FLAIR magnetic resonance.
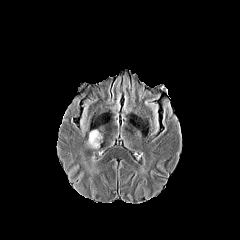
T1-weighted magnetic resonance.
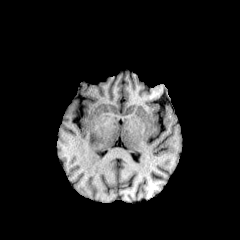
Post-contrast T1-weighted MR image.
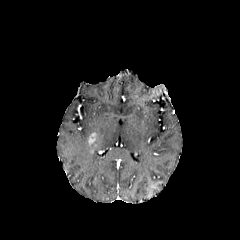
T2-weighted magnetic resonance.
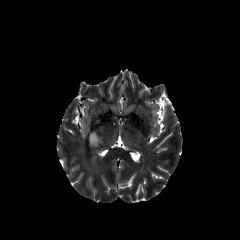
Head
<segmentation>
  <enhancing_tumor>88,132,98,153</enhancing_tumor>
</segmentation>